FLAIR magnetic resonance.
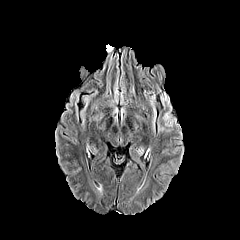
T1-weighted MRI.
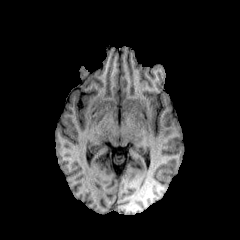
Post-contrast T1-weighted MRI.
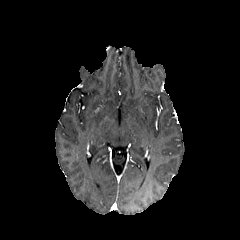
T2-weighted MR.
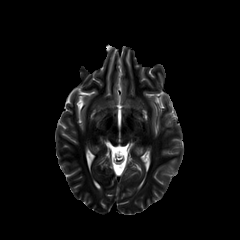
Image size 240x240
<segmentation>
  <edema>[158,92,179,134], [149,95,156,134]</edema>
</segmentation>